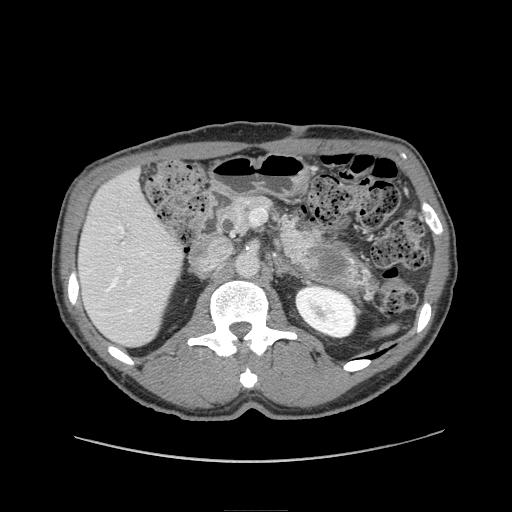
CT image
* pancreatic tumor: [x1=309, y1=246, x2=349, y2=281]
* pancreas: [x1=278, y1=217, x2=358, y2=282], [x1=219, y1=196, x2=272, y2=234]